Brain
FLAIR MR.
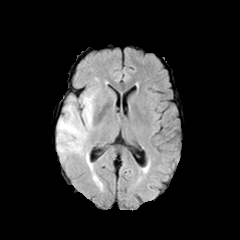
T1-weighted magnetic resonance.
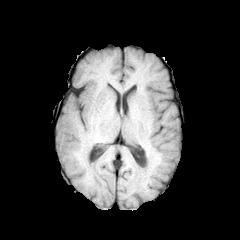
Post-contrast T1-weighted MR.
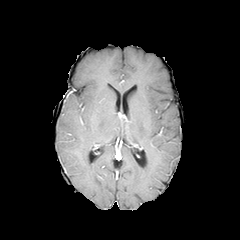
T2-weighted MRI.
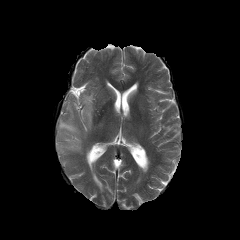
The edema is bounded by 56:90:96:160.